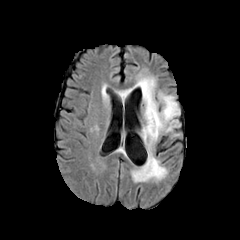
FLAIR magnetic resonance.
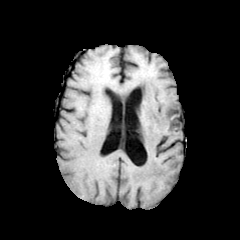
T1-weighted MR image.
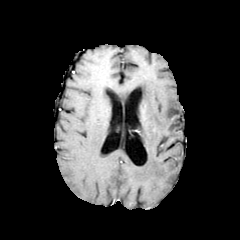
Post-contrast T1-weighted MRI.
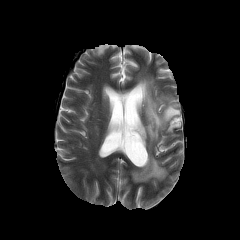
T2-weighted MRI.
Head.
Edema at (x1=118, y1=88, x2=132, y2=99), (x1=131, y1=76, x2=180, y2=182).